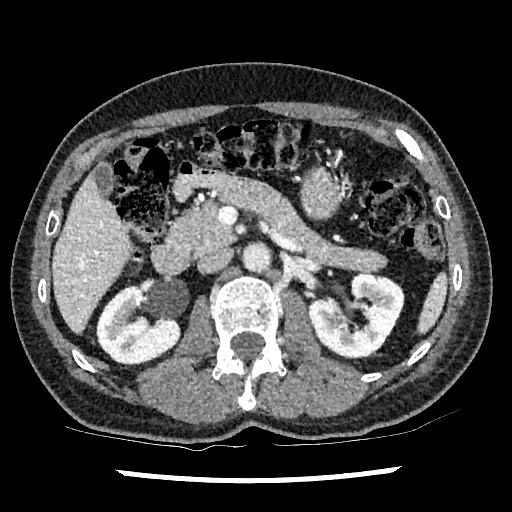
Image size 512x512. Computed tomography. Liver.
2 kidney regions appear at region(97, 287, 178, 362); region(310, 274, 402, 356). The liver is bounded by region(53, 172, 131, 334).